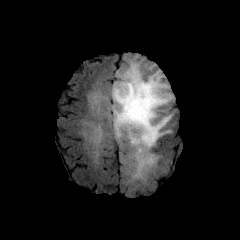
FLAIR MR.
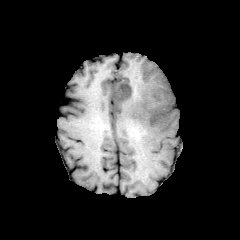
Same slice, T1-weighted MR.
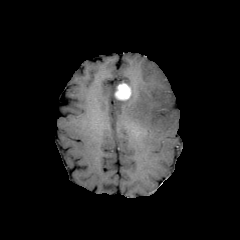
Same slice, post-contrast T1-weighted MRI.
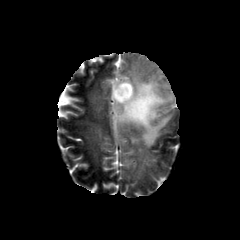
Same slice, T2-weighted magnetic resonance.
Brain
Non-enhancing tumor core: bounding box bbox(112, 85, 119, 129); bbox(152, 88, 171, 99); bbox(118, 123, 142, 137); bbox(130, 90, 155, 112); bbox(152, 106, 163, 121); bbox(115, 71, 142, 95).
Edema: bounding box bbox(108, 60, 173, 174).
Enhancing tumor: bounding box bbox(114, 82, 132, 100).